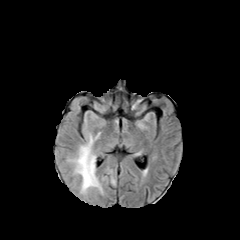
FLAIR magnetic resonance.
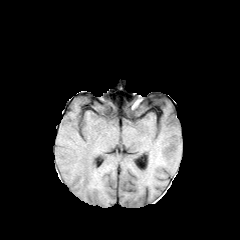
T1-weighted MR image.
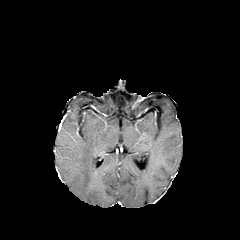
Same slice, post-contrast T1-weighted MR image.
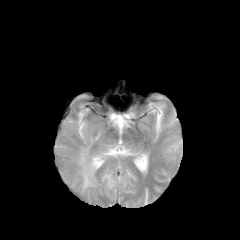
T2-weighted MR image.
edema:
  - {"x1": 102, "y1": 170, "x2": 115, "y2": 185}
  - {"x1": 72, "y1": 134, "x2": 103, "y2": 193}